Brain; Image size 240x240; Slice 45/155
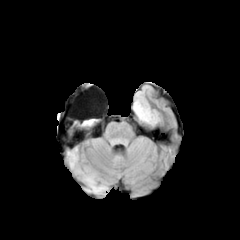
FLAIR MRI.
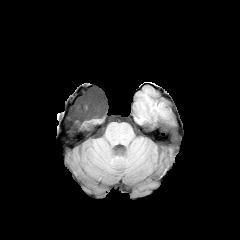
Same slice, T1-weighted magnetic resonance.
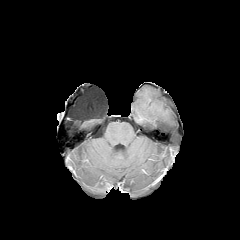
Post-contrast T1-weighted magnetic resonance.
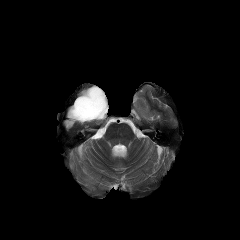
T2-weighted MR image.
• edema: x1=68 y1=150 x2=78 y2=168, x1=86 y1=174 x2=107 y2=192, x1=83 y1=119 x2=97 y2=124